FLAIR magnetic resonance.
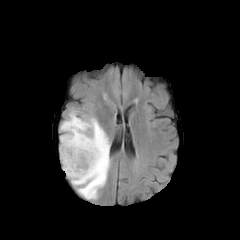
T1-weighted magnetic resonance.
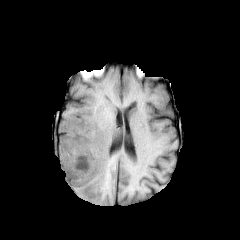
Post-contrast T1-weighted MR.
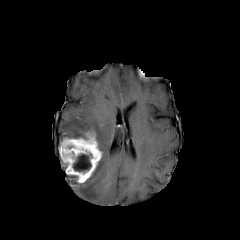
T2-weighted magnetic resonance.
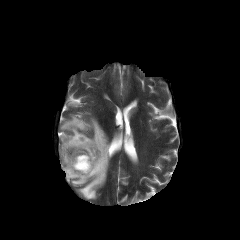
Head
enhancing tumor: (x1=59, y1=134, x2=103, y2=186) | edema: (x1=60, y1=111, x2=110, y2=199) | non-enhancing tumor core: (x1=73, y1=154, x2=91, y2=171)